FLAIR magnetic resonance.
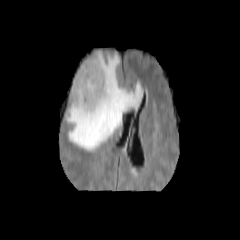
T1-weighted magnetic resonance.
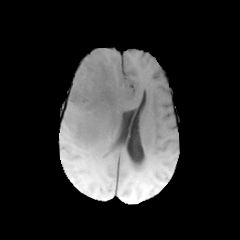
Post-contrast T1-weighted magnetic resonance.
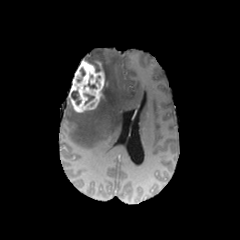
T2-weighted MRI.
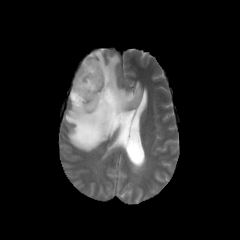
enhancing_tumor:
  - x1=68 y1=60 x2=105 y2=112
edema:
  - x1=65 y1=50 x2=142 y2=152
non-enhancing_tumor_core:
  - x1=71 y1=91 x2=81 y2=105
  - x1=85 y1=94 x2=94 y2=104
  - x1=85 y1=60 x2=100 y2=71
  - x1=99 y1=75 x2=108 y2=103